Image size 512x512; Lung; Slice 126 of 228; Computed tomography
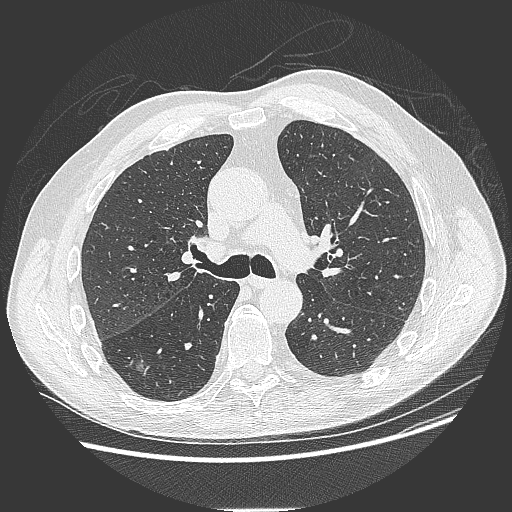 The lung tumor is bounded by x1=135 y1=360 x2=144 y2=371.